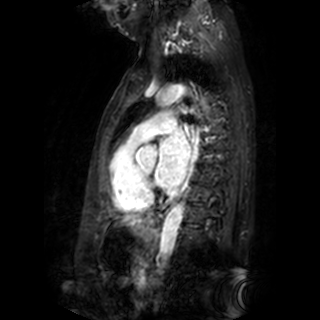 MRI slice

Annotated regions:
• left atrium: x1=155 y1=130 x2=190 y2=187